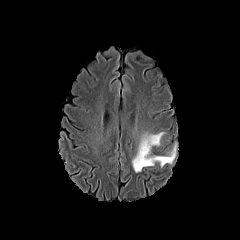
FLAIR MRI.
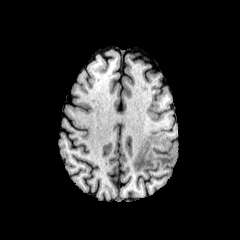
T1-weighted MR.
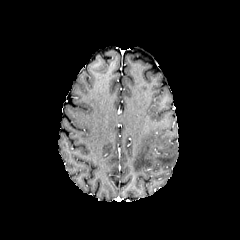
Post-contrast T1-weighted MRI.
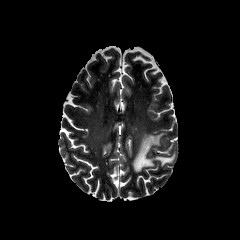
T2-weighted MRI.
Head, Image size 240x240
Edema = bbox=[132, 131, 174, 173].